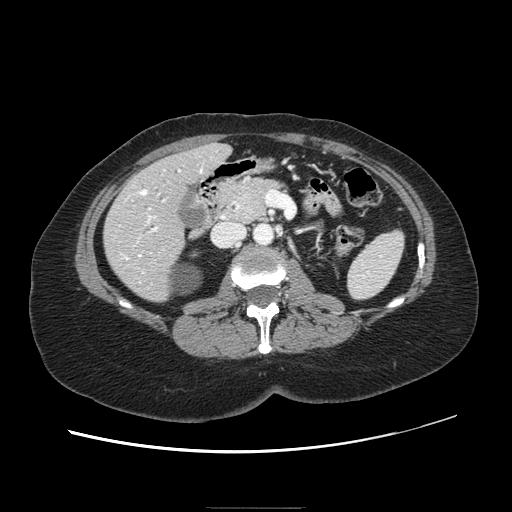
CT image; 512x512
pancreas: <bbox>217, 178, 282, 223</bbox> | pancreatic tumor: <bbox>239, 200, 257, 217</bbox>